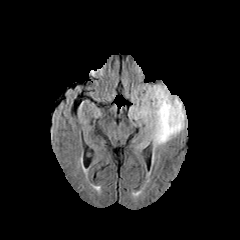
FLAIR MRI.
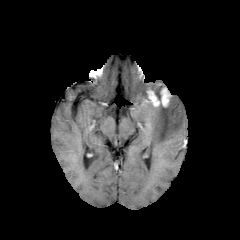
T1-weighted magnetic resonance.
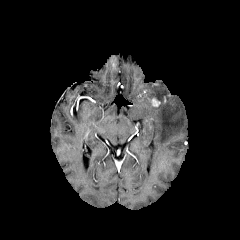
Post-contrast T1-weighted MR of the same slice.
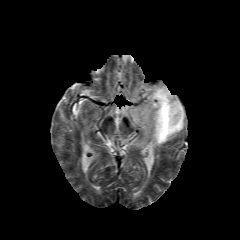
Same slice, T2-weighted MR image.
Head.
<segmentation>
  <edema>x1=129 y1=85 x2=186 y2=151</edema>
  <enhancing_tumor>x1=146 y1=97 x2=160 y2=108</enhancing_tumor>
</segmentation>